240x240 px, Slice 80/155
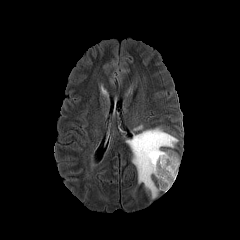
FLAIR MR image.
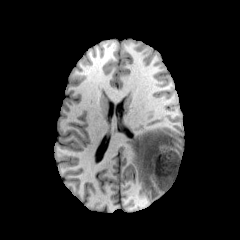
T1-weighted MR image.
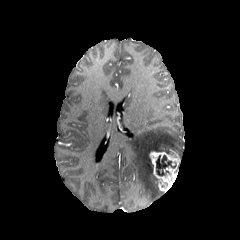
Same slice, post-contrast T1-weighted magnetic resonance.
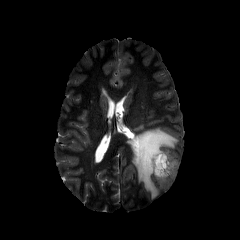
T2-weighted MRI.
- non-enhancing tumor core: left=156, top=155, right=176, bottom=176
- edema: left=126, top=127, right=177, bottom=199
- enhancing tumor: left=149, top=151, right=179, bottom=191